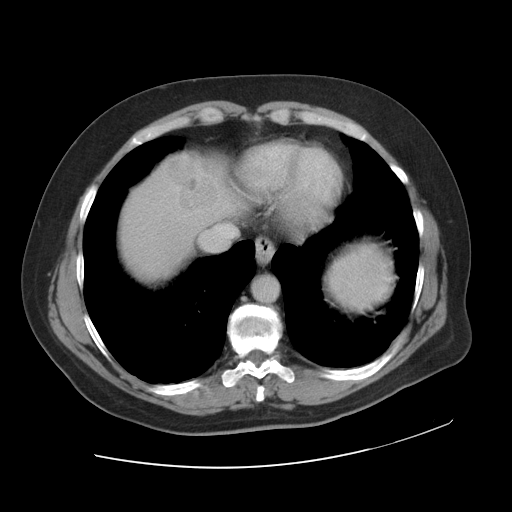

Liver | CT image
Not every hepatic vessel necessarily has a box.
liver tumor: x1=166, y1=155, x2=219, y2=212 | hepatic vessel: x1=199, y1=240, x2=225, y2=251